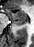
Hippocampus | MRI slice
Anterior hippocampus = <bbox>7, 10, 27, 21</bbox>.
Posterior hippocampus = <bbox>13, 22, 24, 25</bbox>.